CT slice, 512x512 px, Abdomen
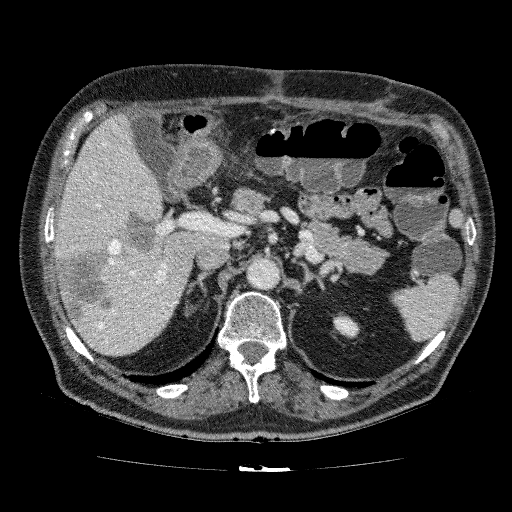
The kidney lies within 333,316,359,337. 3 hepatic lesion regions appear at 54,247,116,324; 112,209,159,262; 144,169,154,181. The liver is at 54,113,230,356.